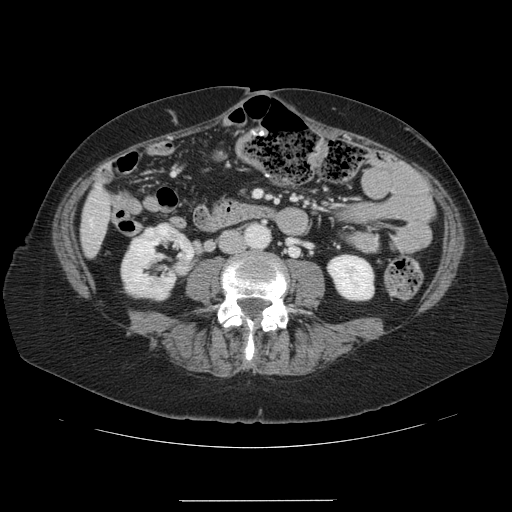 CT slice; 512x512
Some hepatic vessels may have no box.
Hepatic vessel at (left=89, top=219, right=91, bottom=224).